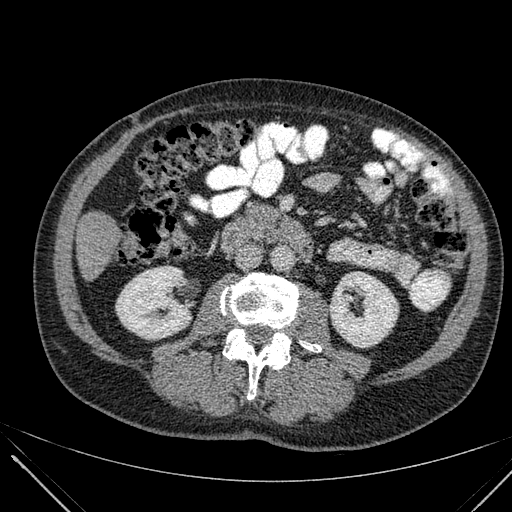

512x512. CT slice.
liver: [77,211,122,279] | kidney: [116,266,190,338], [330,272,397,347]